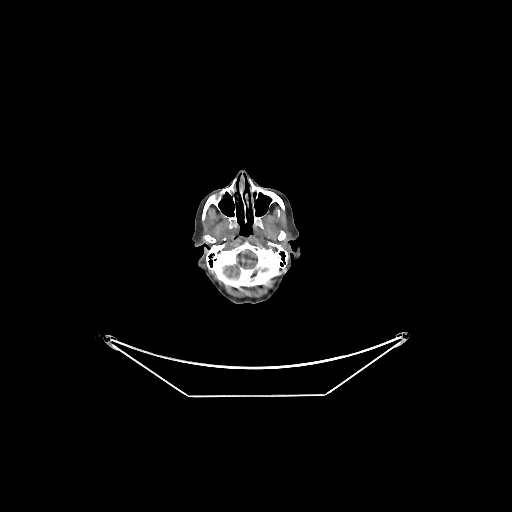
CT slice
brain: [224, 261, 240, 277], [240, 249, 257, 269]